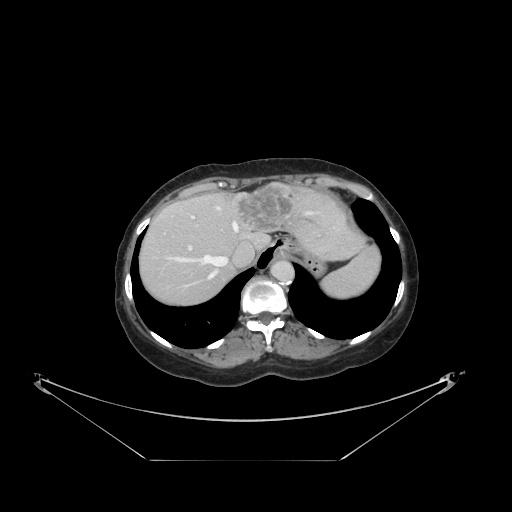 Liver. CT image. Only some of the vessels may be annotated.
The liver tumor is bounded by {"x1": 234, "y1": 183, "x2": 293, "y2": 233}. 8 hepatic vessel regions are located at {"x1": 216, "y1": 206, "x2": 219, "y2": 208}, {"x1": 188, "y1": 246, "x2": 191, "y2": 249}, {"x1": 232, "y1": 221, "x2": 238, "y2": 231}, {"x1": 208, "y1": 269, "x2": 216, "y2": 278}, {"x1": 167, "y1": 255, "x2": 228, "y2": 266}, {"x1": 309, "y1": 212, "x2": 312, "y2": 213}, {"x1": 192, "y1": 216, "x2": 193, "y2": 218}, {"x1": 234, "y1": 244, "x2": 253, "y2": 263}.